Brain.
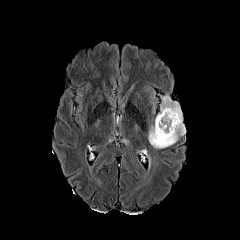
FLAIR MR.
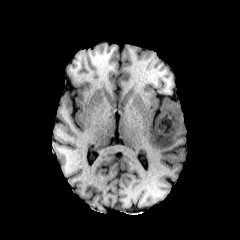
T1-weighted magnetic resonance.
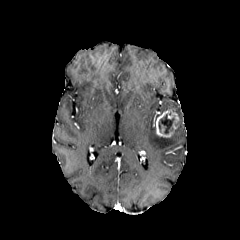
Post-contrast T1-weighted MR.
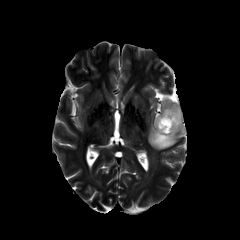
T2-weighted MR of the same slice.
Non-enhancing tumor core = 159:115:175:133.
Enhancing tumor = 155:109:178:137.
Edema = 148:97:185:150.